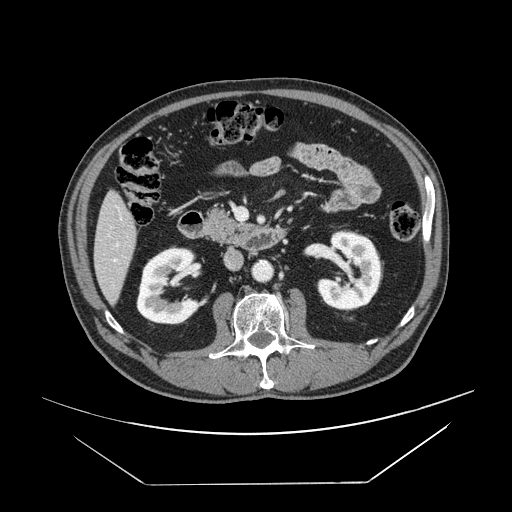
CT image. Image size 512x512. <segmentation>
  <pancreas><bbox>201, 207, 253, 245</bbox></pancreas>
</segmentation>